CT scan slice. Slice 90/165. 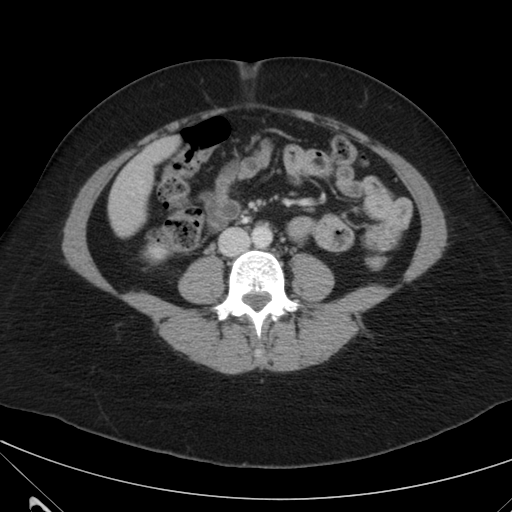
{"liver": ["region(110, 141, 168, 232)"]}